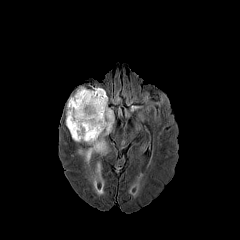
FLAIR magnetic resonance.
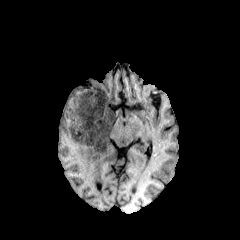
T1-weighted MR of the same slice.
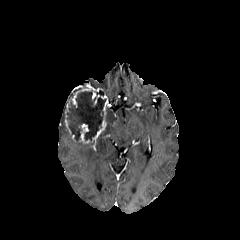
Same slice, post-contrast T1-weighted MRI.
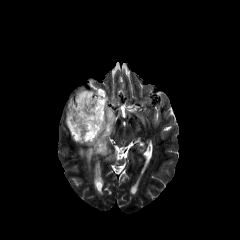
T2-weighted magnetic resonance.
Head; 240x240
<segmentation>
  <non-enhancing_tumor_core>64 88 104 141</non-enhancing_tumor_core>
  <enhancing_tumor>64 83 111 149</enhancing_tumor>
  <edema>86 109 114 162</edema>
</segmentation>